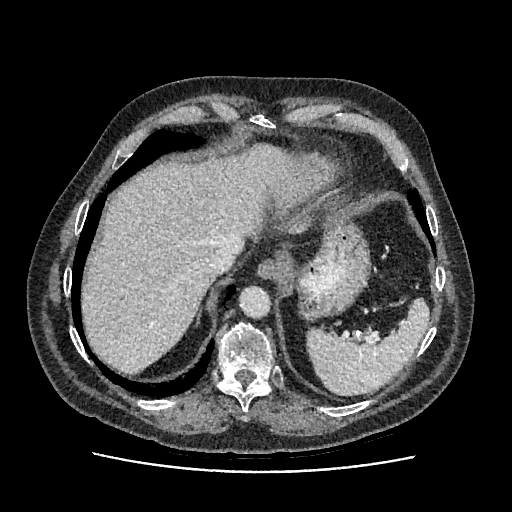 512x512. CT slice. The liver is located at l=81, t=145, r=307, b=374.